Abdomen | CT scan slice | 512x512 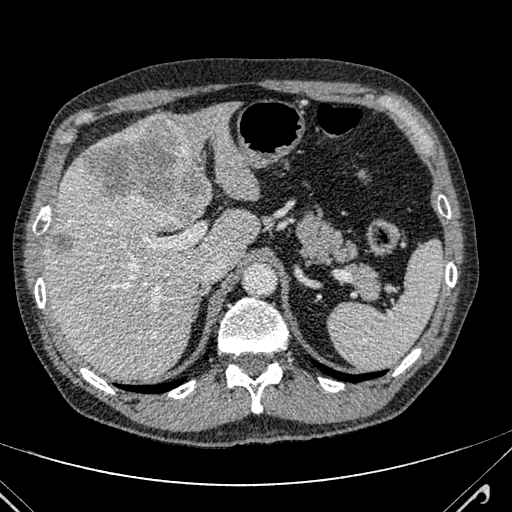

2 focal liver lesion regions are bounded by x1=81 y1=118 x2=210 y2=217, x1=50 y1=235 x2=73 y2=255. 4 liver regions are located at x1=203 y1=187 x2=212 y2=209, x1=156 y1=103 x2=258 y2=198, x1=47 y1=158 x2=256 y2=378, x1=95 y1=122 x2=145 y2=146.